Image size 240x240
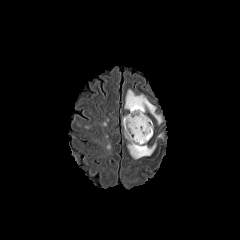
FLAIR magnetic resonance.
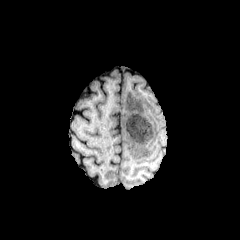
T1-weighted MRI of the same slice.
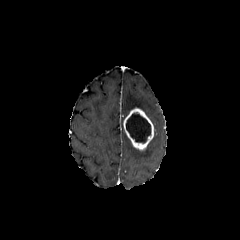
Post-contrast T1-weighted MR image.
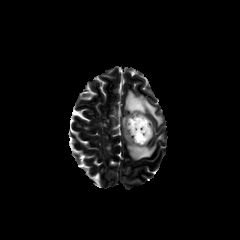
T2-weighted MR image.
<segmentation>
  <non-enhancing_tumor_core>125 113 151 143</non-enhancing_tumor_core>
  <edema>123 132 156 160, 124 91 162 124</edema>
  <enhancing_tumor>123 107 154 150</enhancing_tumor>
</segmentation>